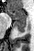
MR image; Hippocampus

Segmented structures:
- posterior hippocampus: x1=15, y1=20, x2=26, y2=32
- anterior hippocampus: x1=10, y1=9, x2=26, y2=19